Field of view 240x240 mm | 240x240 px
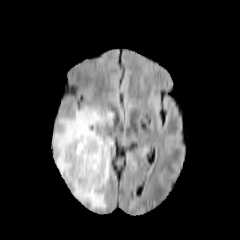
FLAIR MR image.
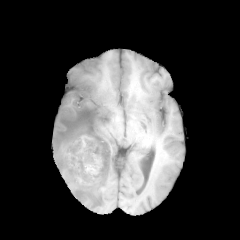
Same slice, T1-weighted MR.
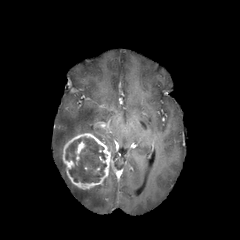
Post-contrast T1-weighted MRI.
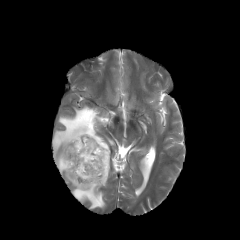
Same slice, T2-weighted MR.
2 enhancing tumor regions are located at <box>62,133,110,188</box>, <box>75,140,85,165</box>. The non-enhancing tumor core is at <box>65,137,106,183</box>. The edema lies within <box>51,103,114,211</box>.